Lower abdomen, CT scan slice, Image size 512x512, Slice 74/565 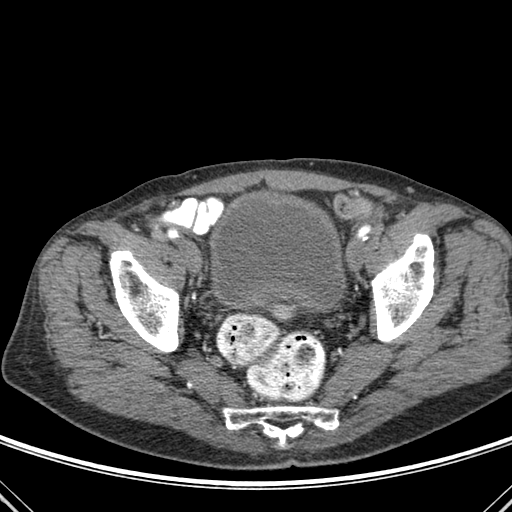

- urinary bladder: [x1=207, y1=196, x2=348, y2=306]
- bone: [x1=110, y1=250, x2=178, y2=352], [x1=371, y1=233, x2=434, y2=341], [x1=223, y1=406, x2=338, y2=446]